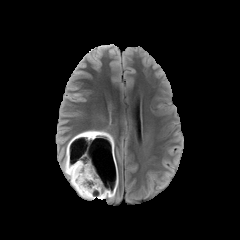
FLAIR magnetic resonance.
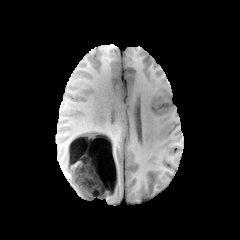
T1-weighted MR image.
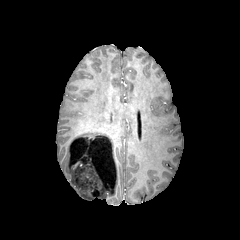
Post-contrast T1-weighted MRI.
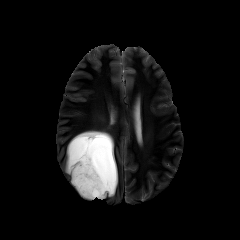
Same slice, T2-weighted MR image.
Head.
Segmented structures:
• non-enhancing tumor core: [68, 131, 115, 196]
• edema: [102, 135, 115, 175], [64, 140, 116, 199]